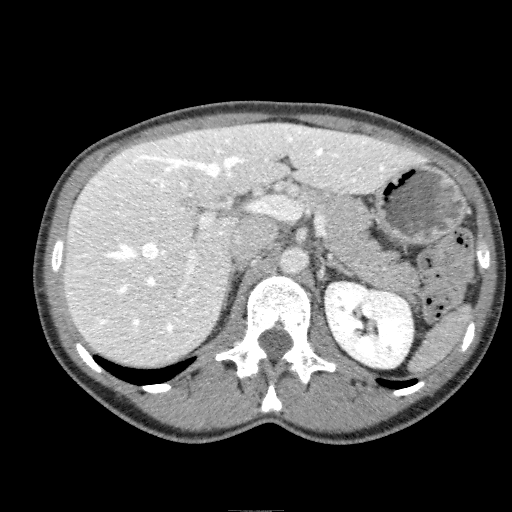
Abdomen | CT slice
Liver — 63,121,422,366.
Kidney — 325,282,413,367.